FLAIR magnetic resonance.
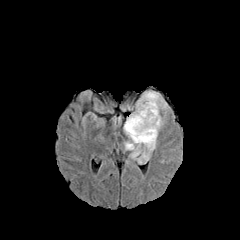
T1-weighted MR image.
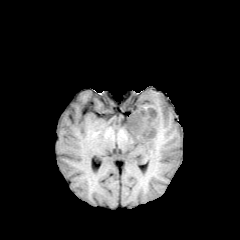
Post-contrast T1-weighted MRI.
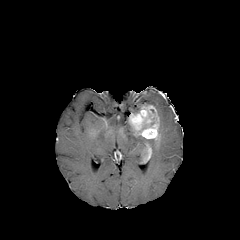
T2-weighted MRI.
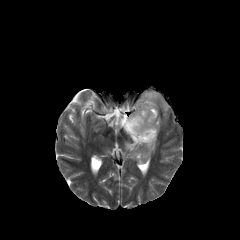
Brain
enhancing_tumor:
  - box(143, 144, 151, 162)
  - box(129, 105, 158, 138)
edema:
  - box(113, 115, 121, 128)
  - box(133, 90, 170, 136)
  - box(123, 116, 158, 164)
non-enhancing_tumor_core:
  - box(127, 117, 142, 137)
  - box(139, 144, 146, 163)